FLAIR MR image.
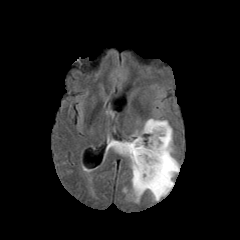
T1-weighted MRI.
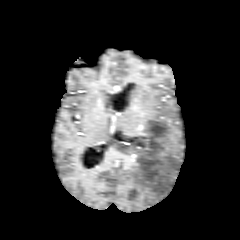
Post-contrast T1-weighted MR.
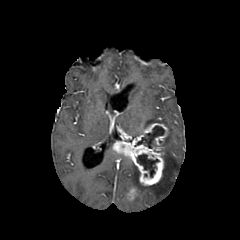
T2-weighted MR image.
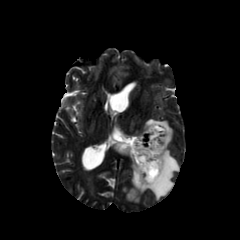
Non-enhancing tumor core: bounding box 135:178:156:193, 137:126:164:148, 137:154:158:176.
Edema: bounding box 106:138:114:152, 134:118:179:202, 131:161:138:186.
Enhancing tumor: bounding box 126:186:139:201, 112:122:168:185.